Image width 240 mm, Head
FLAIR MR.
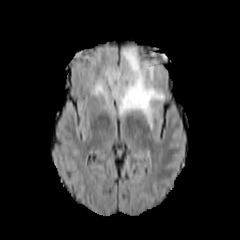
T1-weighted MR.
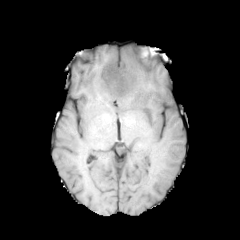
Post-contrast T1-weighted MR image.
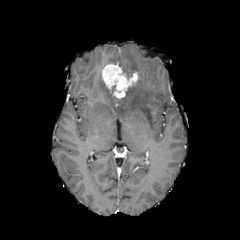
T2-weighted MR.
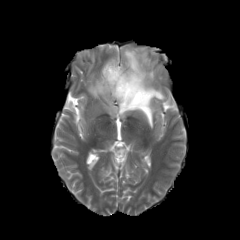
enhancing tumor: box(101, 63, 137, 98) | non-enhancing tumor core: box(119, 88, 131, 103) | edema: box(89, 75, 107, 94); box(115, 48, 164, 129)